Slice index 139, CT 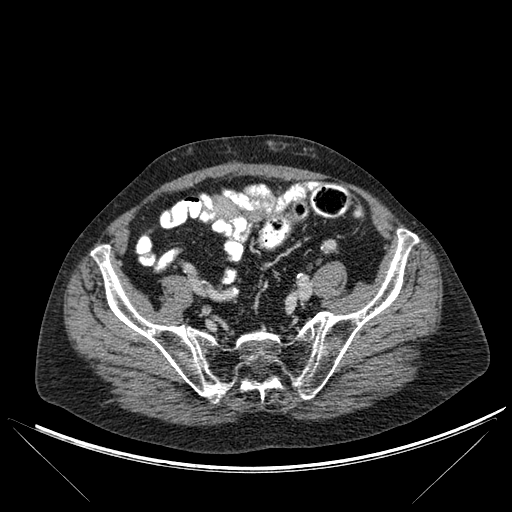
2 bone regions are bounded by rect(91, 229, 418, 401); rect(241, 377, 280, 399).